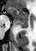
Medial temporal lobe; MRI

Anterior hippocampus = rect(9, 7, 29, 22).
Posterior hippocampus = rect(17, 23, 29, 28).